Abdomen, Slice 14/43, CT scan slice

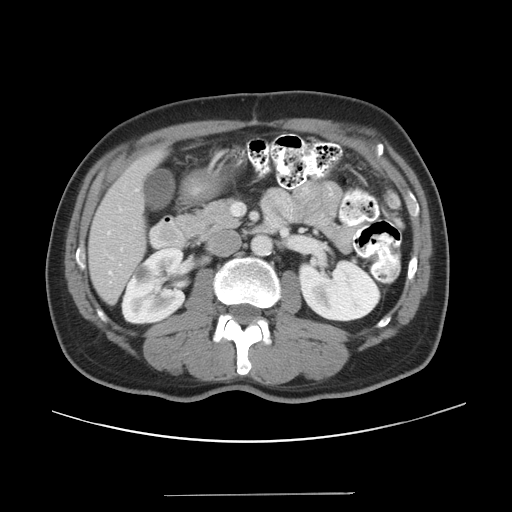 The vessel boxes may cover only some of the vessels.
Hepatic vessel — rect(119, 208, 120, 211); rect(135, 189, 138, 190); rect(109, 271, 110, 273); rect(107, 231, 110, 234); rect(134, 228, 137, 228).